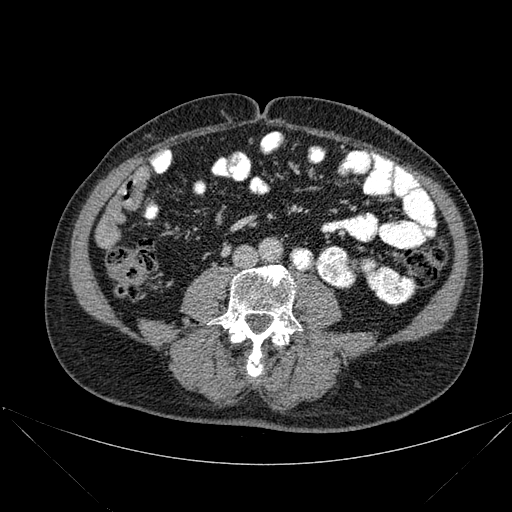

Image size 512x512; CT scan slice
The bone appears at <bbox>210, 265, 301, 378</bbox>.